Slice 90 of 155 | 240x240 | Brain
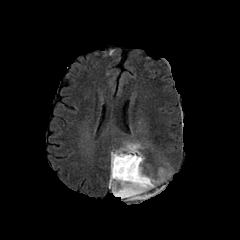
FLAIR magnetic resonance.
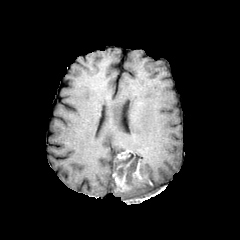
Same slice, T1-weighted MR image.
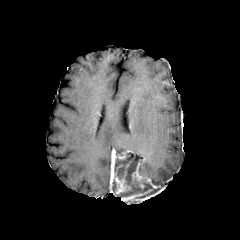
Post-contrast T1-weighted MR image of the same slice.
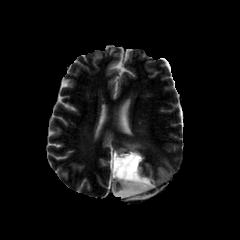
T2-weighted magnetic resonance.
• enhancing tumor: (left=110, top=151, right=129, bottom=194), (left=122, top=194, right=142, bottom=199)
• non-enhancing tumor core: (left=115, top=151, right=158, bottom=200), (left=112, top=179, right=119, bottom=192)
• edema: (left=116, top=143, right=144, bottom=171), (left=142, top=172, right=157, bottom=184)